CT slice | Image size 512x512

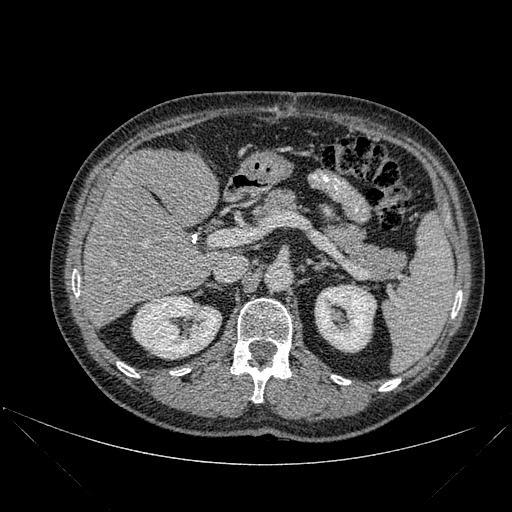
2 kidney regions appear at <bbox>315, 285, 376, 352</bbox>, <bbox>132, 296, 221, 358</bbox>. The liver lies within <bbox>84, 149, 219, 325</bbox>. 7 bone regions are located at <bbox>72, 272, 79, 296</bbox>, <bbox>231, 298, 291, 402</bbox>, <bbox>451, 291, 461, 318</bbox>, <bbox>170, 368, 190, 375</bbox>, <bbox>379, 379, 400, 390</bbox>, <bbox>331, 375, 350, 384</bbox>, <bbox>117, 362, 139, 377</bbox>.